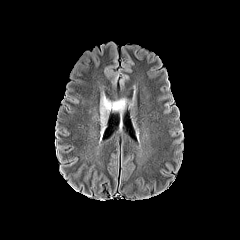
FLAIR MR.
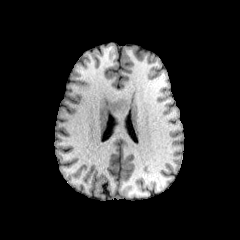
T1-weighted MR image.
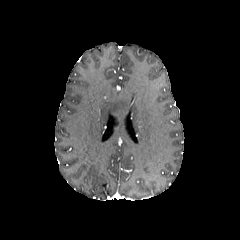
Post-contrast T1-weighted magnetic resonance of the same slice.
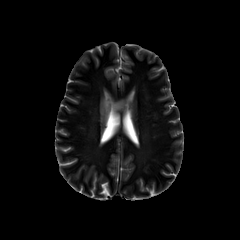
T2-weighted MR image.
Brain
<segmentation>
  <edema>(98,93,126,136)</edema>
</segmentation>